Slice index 40
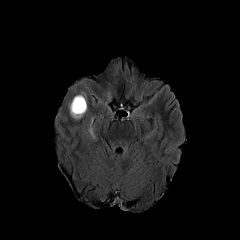
FLAIR MR.
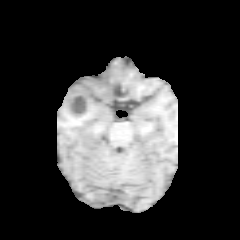
T1-weighted MR of the same slice.
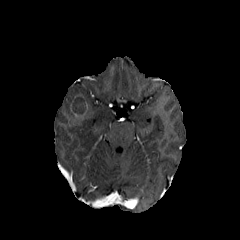
Post-contrast T1-weighted magnetic resonance.
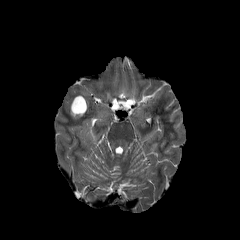
Same slice, T2-weighted MR image.
non-enhancing_tumor_core:
  - bbox=[70, 97, 84, 114]
edema:
  - bbox=[88, 125, 95, 138]
  - bbox=[68, 103, 82, 120]